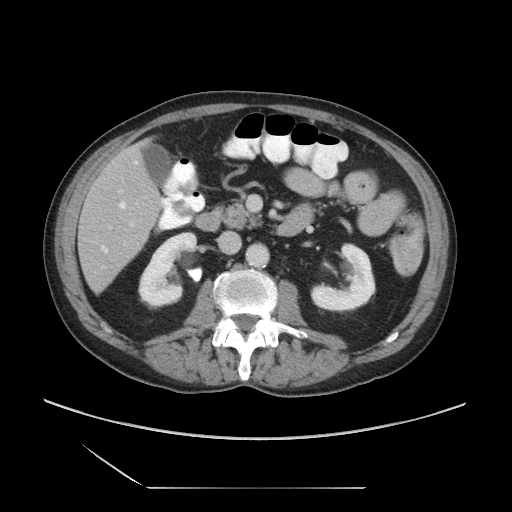
CT | 512x512 px
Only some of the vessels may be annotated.
{"hepatic_vessel": ["(120, 202, 124, 208)", "(123, 242, 125, 244)", "(130, 222, 133, 225)", "(119, 189, 122, 192)", "(135, 162, 137, 163)", "(101, 246, 107, 252)"]}